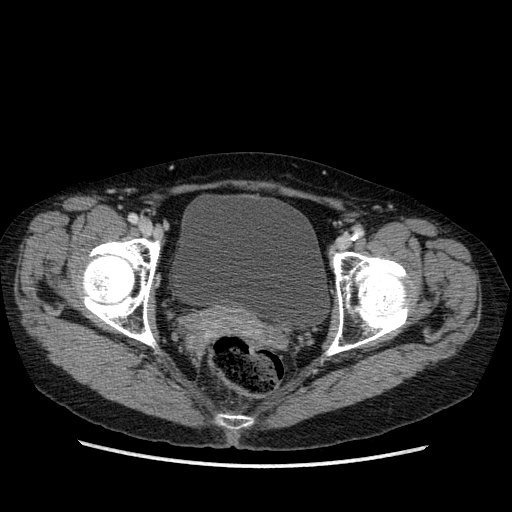 Pelvis, CT scan slice
Annotated regions:
* urinary bladder: 169:193:330:328